Brain. Slice index 55.
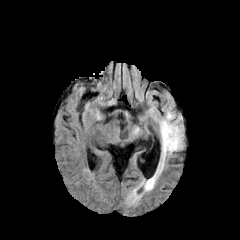
FLAIR MR.
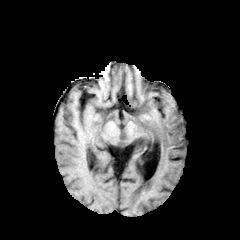
T1-weighted MRI.
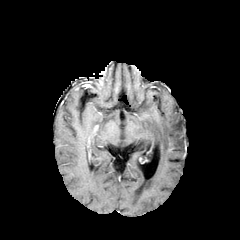
Post-contrast T1-weighted magnetic resonance of the same slice.
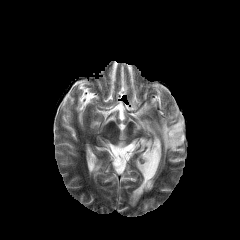
T2-weighted MR image.
edema: (left=128, top=107, right=183, bottom=203)